CT; 512x512 px
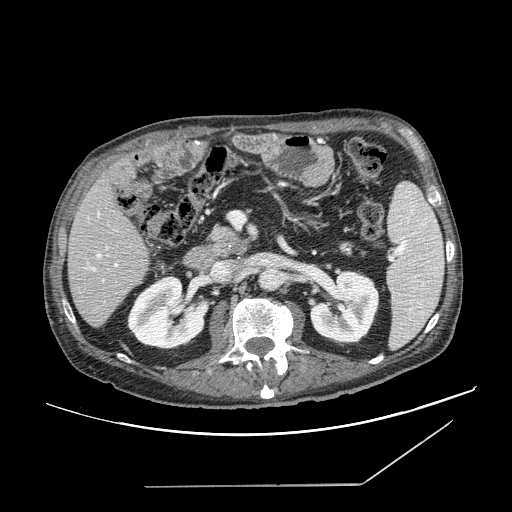 2 pancreas regions are bounded by 341:244:351:253, 210:228:243:254. The pancreatic tumor appears at 230:238:246:254.